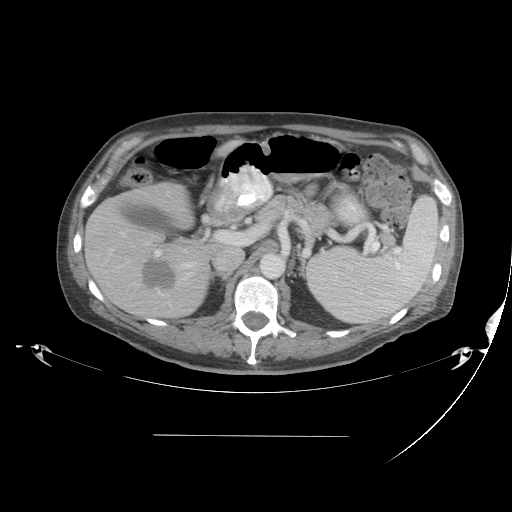

CT scan slice; 512x512
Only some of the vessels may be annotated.
hepatic_vessel:
  - 155 250 161 256
  - 120 232 126 237
  - 127 261 128 262
  - 183 250 185 251
  - 215 231 231 243
  - 105 248 113 262
  - 181 272 192 279
  - 157 290 165 296
  - 178 262 195 269
  - 117 266 121 267
liver_tumor:
  - 142 260 176 288